CT slice. Abdomen.
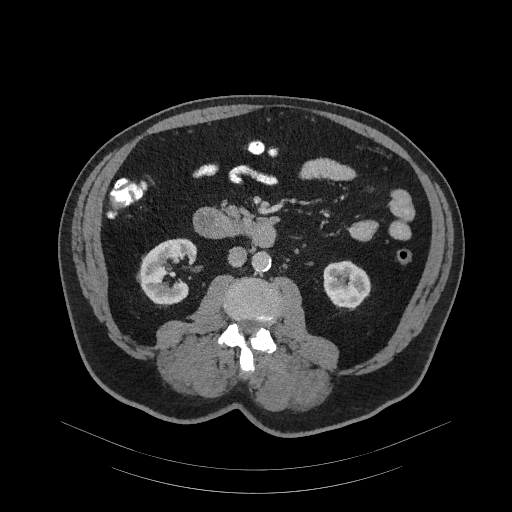 The pancreas appears at 223,202,273,233.